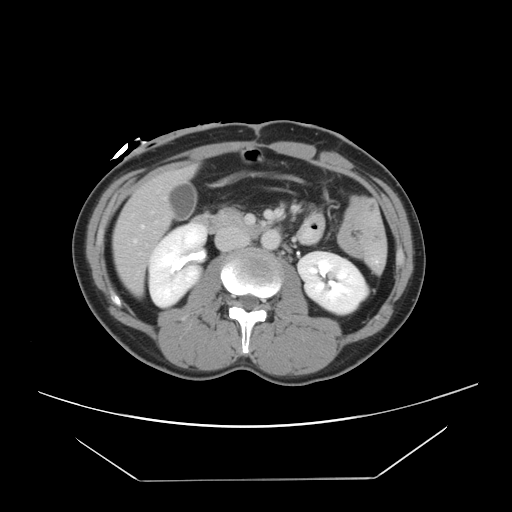 Abdomen | CT slice | 512x512 px

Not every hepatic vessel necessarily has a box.
• hepatic vessel: {"x1": 141, "y1": 224, "x2": 144, "y2": 228}, {"x1": 162, "y1": 197, "x2": 165, "y2": 198}, {"x1": 137, "y1": 272, "x2": 139, "y2": 274}, {"x1": 151, "y1": 211, "x2": 153, "y2": 213}, {"x1": 139, "y1": 253, "x2": 141, "y2": 254}, {"x1": 131, "y1": 215, "x2": 133, "y2": 217}, {"x1": 178, "y1": 173, "x2": 179, "y2": 176}, {"x1": 133, "y1": 239, "x2": 137, "y2": 243}, {"x1": 157, "y1": 186, "x2": 161, "y2": 192}